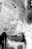
MR. 32x49 px. Hippocampus. {
  "posterior_hippocampus": [
    "<bbox>9, 34, 22, 41</bbox>"
  ]
}